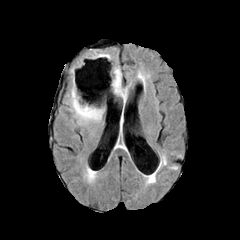
FLAIR MRI.
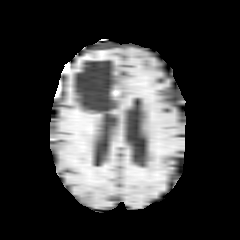
T1-weighted MR.
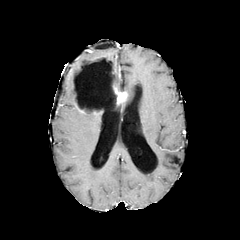
Post-contrast T1-weighted magnetic resonance.
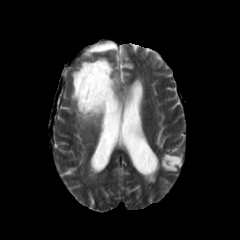
Same slice, T2-weighted MRI.
Non-enhancing tumor core: 74:70:115:115.
Edema: 160:156:173:169, 137:72:145:83, 68:86:102:126, 109:66:132:94.
Enhancing tumor: 114:86:127:101.